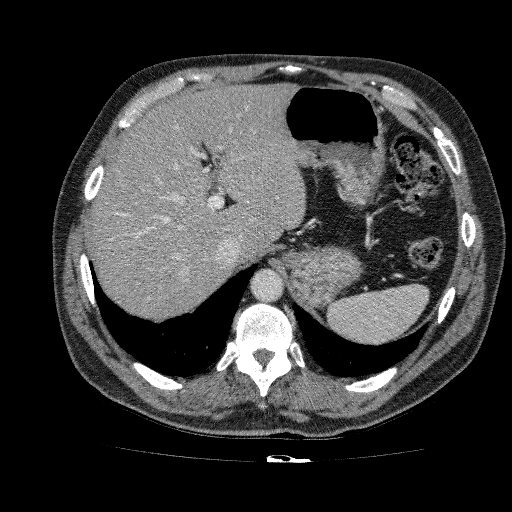 CT; Image size 512x512
{"liver": ["x1=87 y1=83 x2=305 y2=319"]}